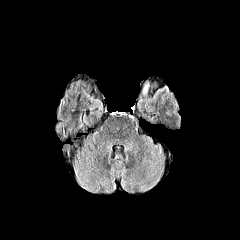
FLAIR MR image.
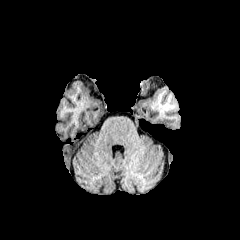
T1-weighted magnetic resonance.
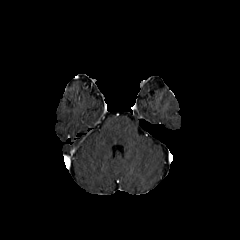
Post-contrast T1-weighted MR image.
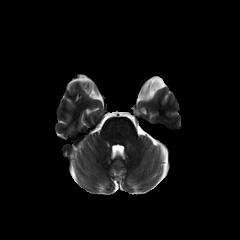
Same slice, T2-weighted MRI.
The edema is located at box(142, 83, 149, 95).